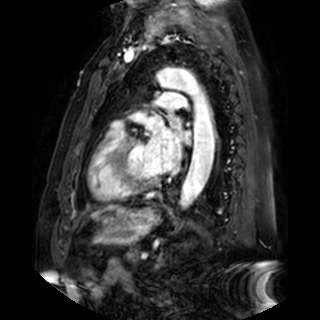
Image size 320x320; MRI
Left atrium — <box>145,117,191,173</box>.